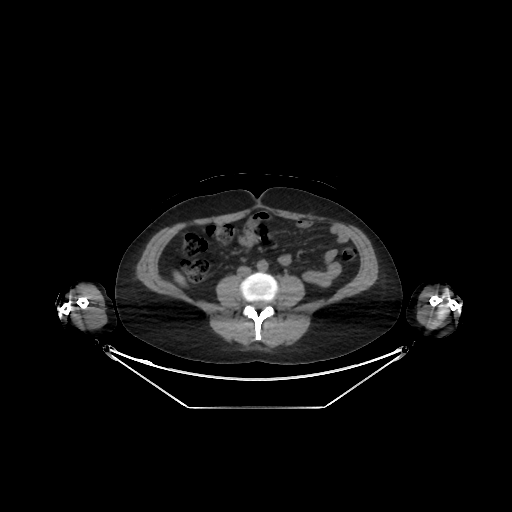
512x512 px. CT slice. The liver is located at left=174, top=272, right=184, bottom=284.